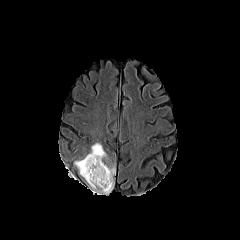
FLAIR MRI.
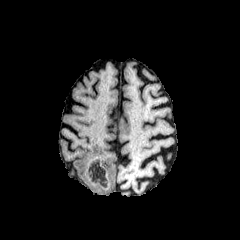
T1-weighted MRI.
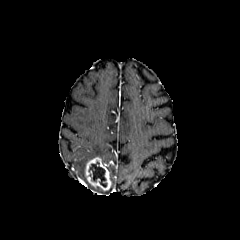
Post-contrast T1-weighted magnetic resonance.
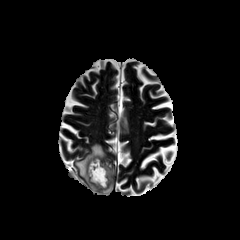
Same slice, T2-weighted MR.
Head
Segmented structures:
• edema: bbox(100, 182, 113, 194); bbox(75, 144, 105, 180)
• non-enhancing tumor core: bbox(88, 161, 107, 187)
• enhancing tumor: bbox(84, 156, 112, 190)